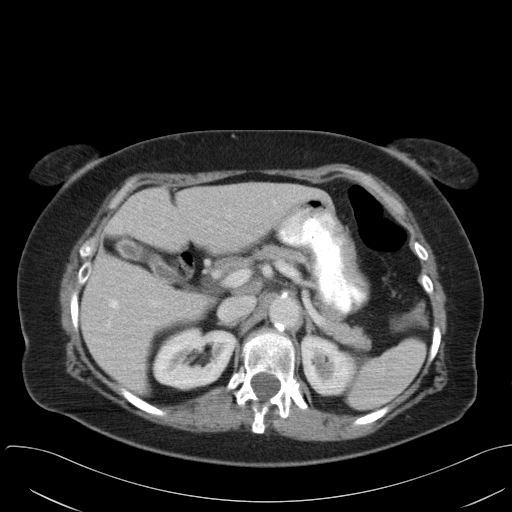 Abdomen. CT slice. Spleen at (349, 340, 424, 408).